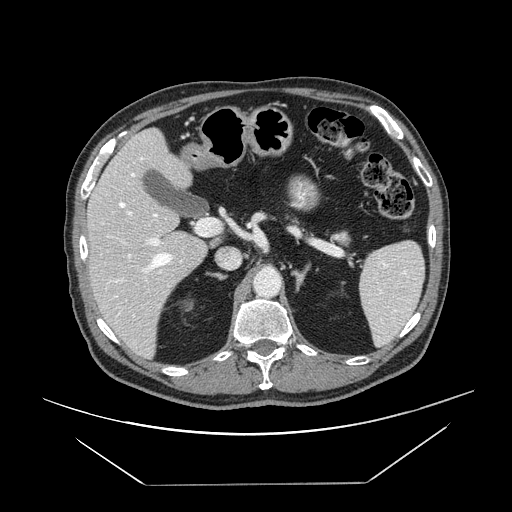

CT slice
{
  "pancreas": [
    "328:230:350:247"
  ]
}